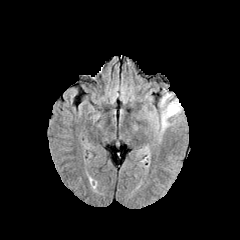
FLAIR MRI.
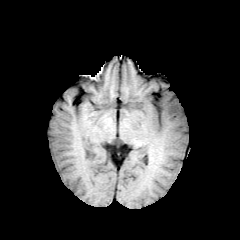
T1-weighted MR image.
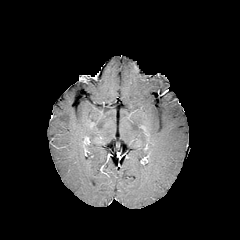
Post-contrast T1-weighted MRI.
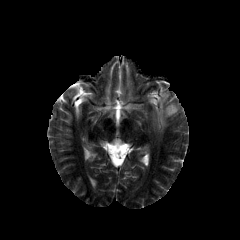
T2-weighted MRI.
Head
Edema at rect(142, 92, 183, 138).